Slice 342/654, CT
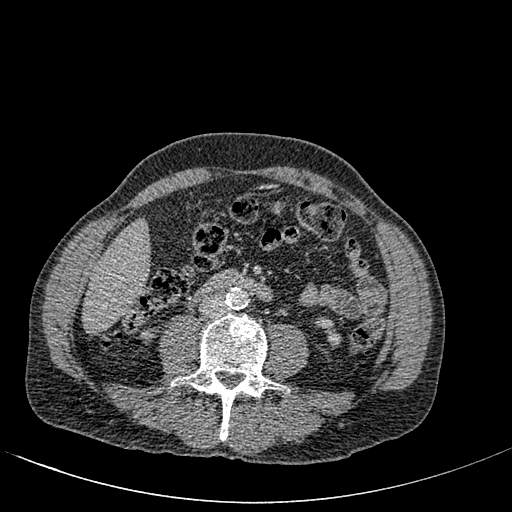
Kidney — <bbox>316, 318, 339, 344</bbox>.
Liver — <bbox>84, 222, 148, 330</bbox>.